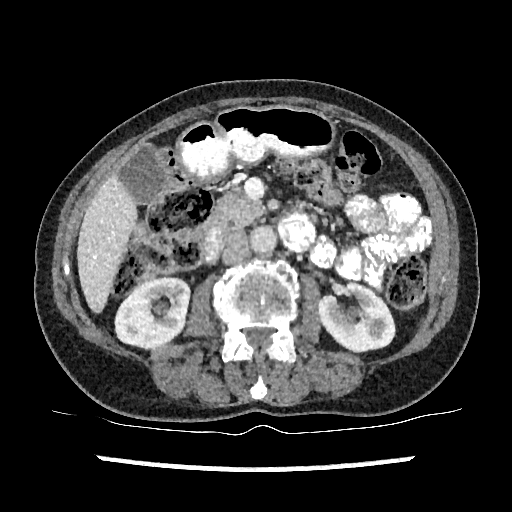

Liver; Image size 512x512; CT slice

<segmentation>
  <liver>[78, 176, 137, 312]</liver>
  <kidney>[116, 279, 188, 347], [319, 284, 394, 350]</kidney>
</segmentation>